CT image, Field of view 400x400 mm
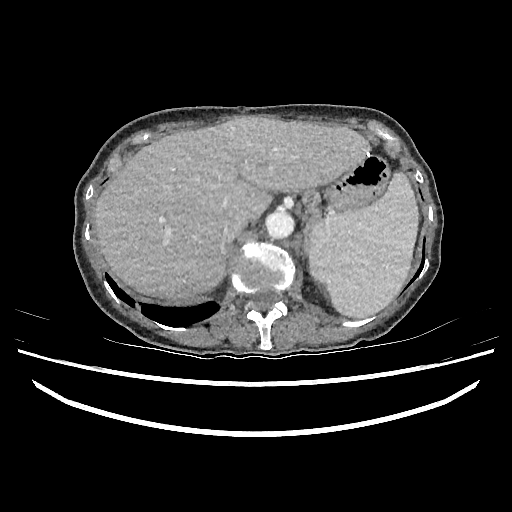 liver:
  - rect(96, 117, 368, 298)